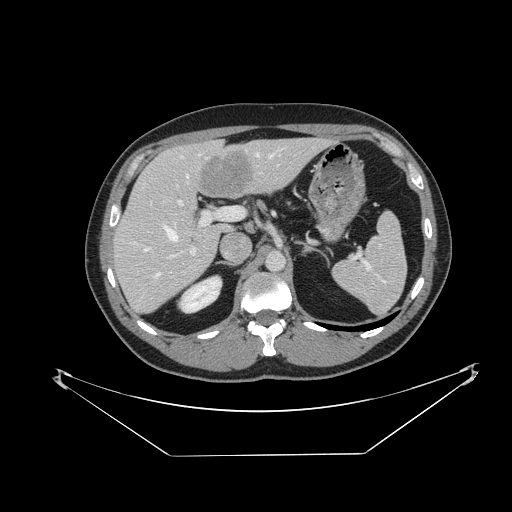
CT image
{"spleen": [{"x1": 332, "y1": 212, "x2": 406, "y2": 314}]}